Computed tomography; Liver; Slice 94/164 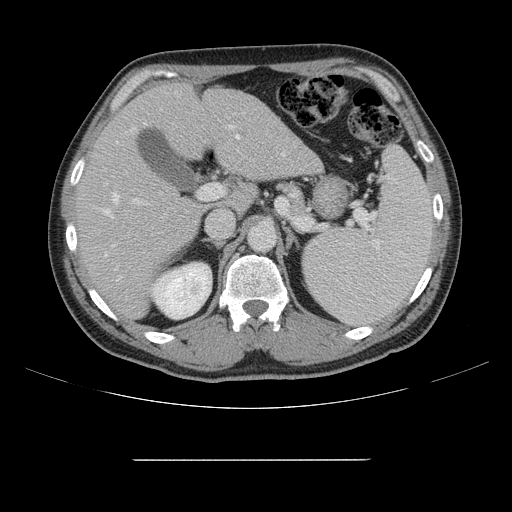
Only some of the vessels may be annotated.
hepatic vessel: <box>118,275,121,279</box>, <box>144,123,145,125</box>, <box>252,191,256,193</box>, <box>226,125,233,128</box>, <box>236,135,238,138</box>, <box>113,194,118,203</box>, <box>132,127,136,130</box>, <box>105,252,106,255</box>, <box>112,244,115,245</box>, <box>95,207,98,208</box>, <box>282,153,284,156</box>, <box>104,209,112,217</box>, <box>134,199,143,203</box>, <box>116,266,117,269</box>, <box>206,183,222,195</box>